Slice index 24; Field of view 38x52 mm; MRI slice

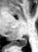
Posterior hippocampus = 15, 37, 27, 46.